FLAIR MR image.
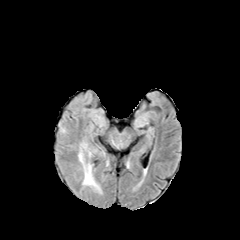
T1-weighted MRI.
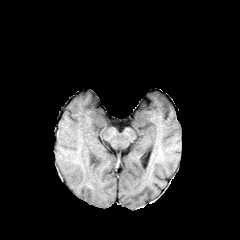
Post-contrast T1-weighted magnetic resonance.
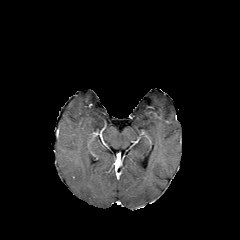
T2-weighted magnetic resonance.
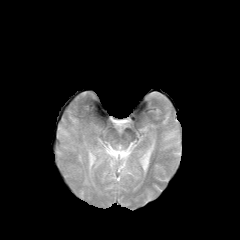
240x240 px.
Edema = (left=78, top=144, right=101, bottom=193).